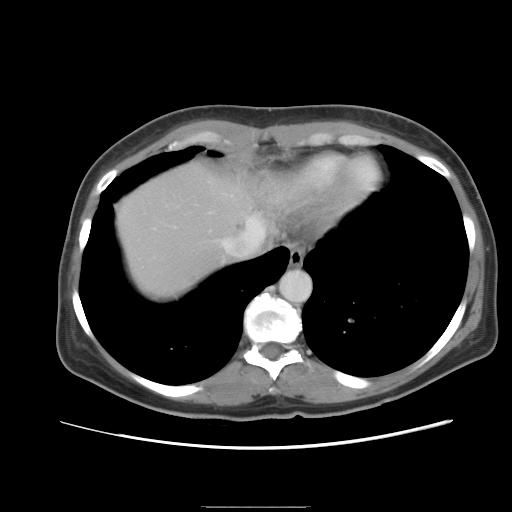

Computed tomography; Image size 512x512
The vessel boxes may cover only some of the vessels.
The hepatic vessel is bounded by [219, 214, 264, 257].